Brain
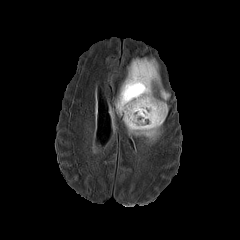
FLAIR MR.
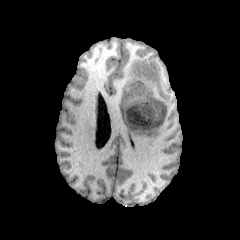
Same slice, T1-weighted MR.
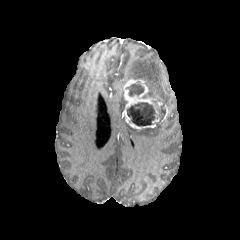
Post-contrast T1-weighted MR.
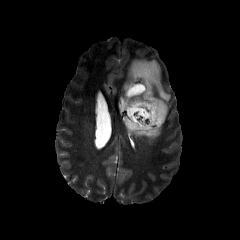
T2-weighted MR image of the same slice.
<segmentation>
  <edema>[x1=123, y1=119, x2=162, y2=144], [x1=115, y1=85, x2=127, y2=115], [x1=125, y1=57, x2=170, y2=110]</edema>
  <non-enhancing_tumor_core>[x1=127, y1=103, x2=155, y2=126], [x1=125, y1=82, x2=144, y2=96], [x1=156, y1=100, x2=166, y2=125]</non-enhancing_tumor_core>
  <enhancing_tumor>[x1=123, y1=80, x2=162, y2=129], [x1=159, y1=104, x2=168, y2=123]</enhancing_tumor>
</segmentation>